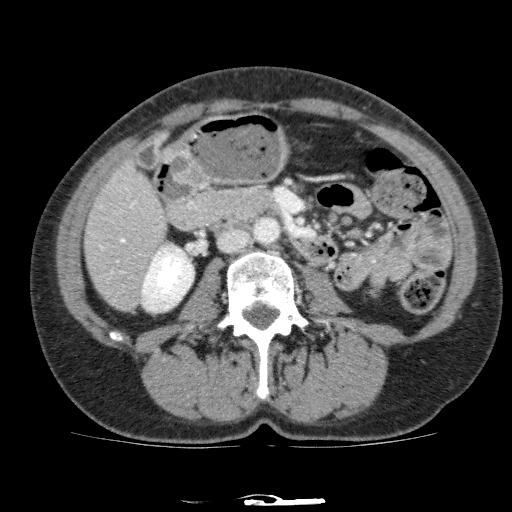 Abdomen. CT image.
The liver appears at x1=84, y1=157, x2=166, y2=312. The kidney appears at x1=142, y1=245, x2=193, y2=311.